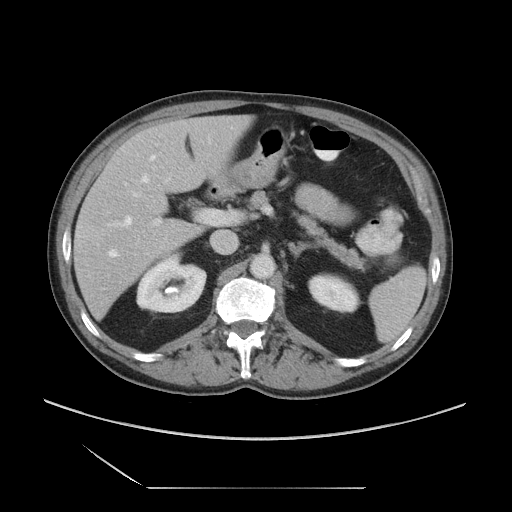 CT
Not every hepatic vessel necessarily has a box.
Hepatic vessel: bounding box box=[109, 249, 116, 256]; box=[108, 216, 131, 226]; box=[208, 137, 210, 142]; box=[164, 173, 171, 182]; box=[133, 192, 140, 196]; box=[141, 175, 147, 182]; box=[150, 155, 154, 159]; box=[153, 220, 160, 225].